CT scan slice, Liver
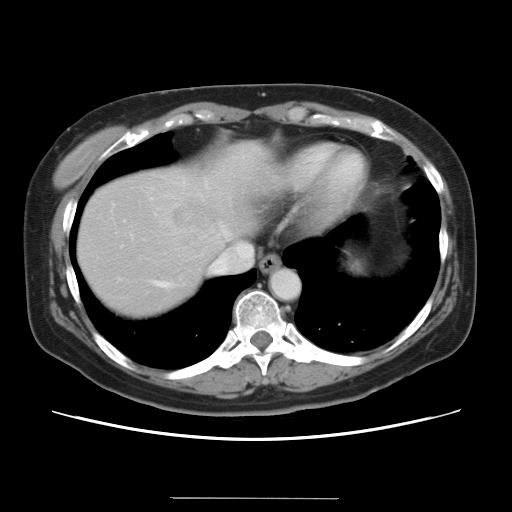 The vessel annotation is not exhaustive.
liver tumor: box=[172, 201, 223, 230] | hepatic vessel: box=[222, 226, 229, 240]; box=[213, 247, 251, 273]; box=[155, 282, 167, 286]